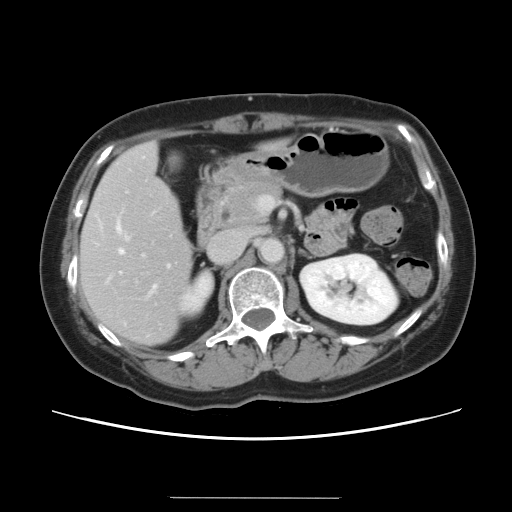
Abdomen. CT slice. 512x512. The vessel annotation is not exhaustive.
11 hepatic vessel regions appear at 95,215,97,218; 141,254,144,257; 106,277,110,282; 119,272,120,274; 152,212,154,213; 148,285,156,295; 118,249,123,253; 98,220,100,225; 94,243,98,245; 116,212,129,240; 167,265,169,267.